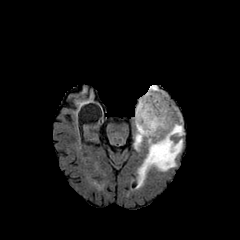
FLAIR MR.
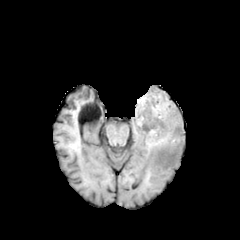
T1-weighted MR.
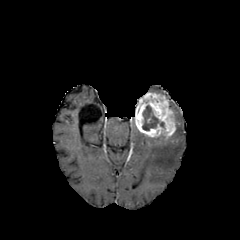
Post-contrast T1-weighted MRI.
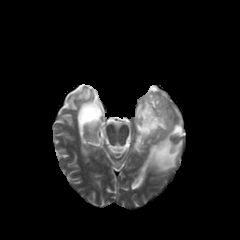
Same slice, T2-weighted magnetic resonance.
Head
{
  "edema": [
    "region(133, 104, 184, 187)",
    "region(148, 85, 166, 94)"
  ],
  "non-enhancing_tumor_core": [
    "region(142, 105, 158, 130)"
  ],
  "enhancing_tumor": [
    "region(134, 91, 176, 138)"
  ]
}